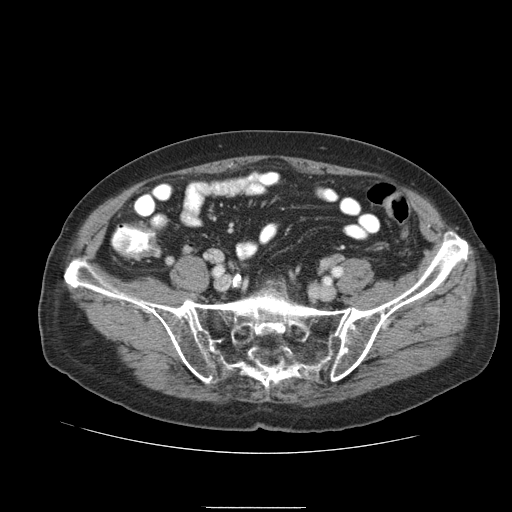
CT

Colon tumor: l=118, t=235, r=159, b=259.